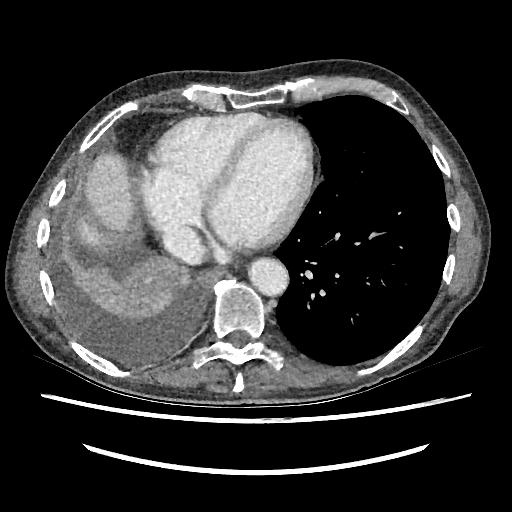
Liver | CT
<segmentation>
  <liver>box(86, 153, 132, 231); box(77, 217, 113, 248)</liver>
</segmentation>